512x512 | CT image 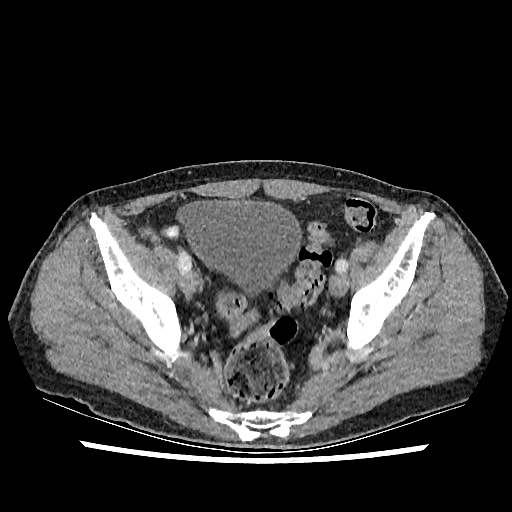 Annotated regions:
- urinary bladder: 182,200,302,299